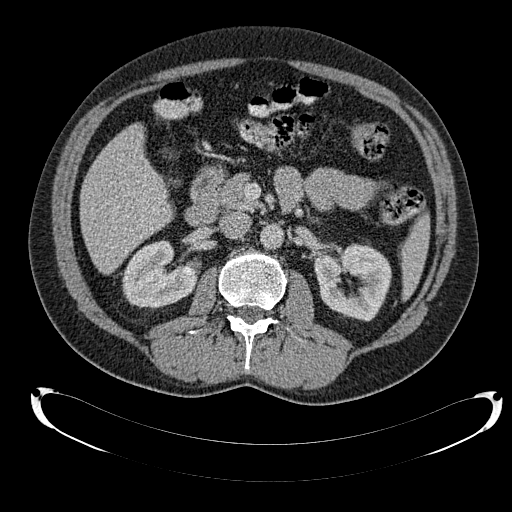
CT scan slice

2 kidney regions are located at bbox(123, 241, 196, 307); bbox(315, 245, 390, 320). The liver lies within bbox(79, 123, 171, 272).